Field of view 240 mm wide, 1.00 mm slice spacing
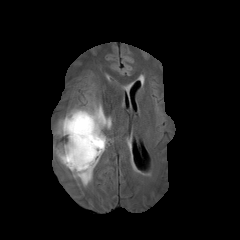
FLAIR MR image.
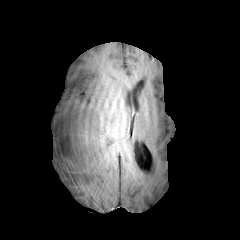
Same slice, T1-weighted MRI.
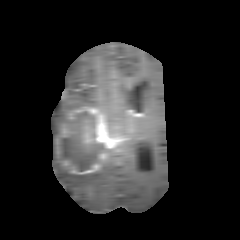
Post-contrast T1-weighted MRI.
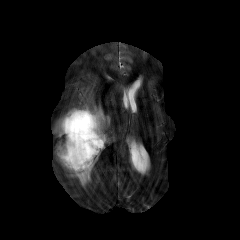
Same slice, T2-weighted MR image.
Findings:
• non-enhancing tumor core: [53,111,109,172]
• enhancing tumor: [70,107,111,161], [72,164,101,173]
• edema: [53,107,76,137], [83,92,103,112], [64,168,92,186]